Head
FLAIR MRI.
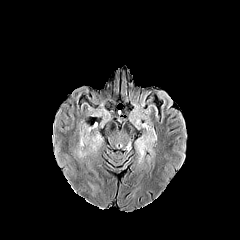
T1-weighted magnetic resonance.
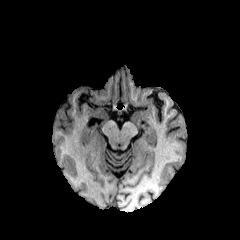
Post-contrast T1-weighted MR image.
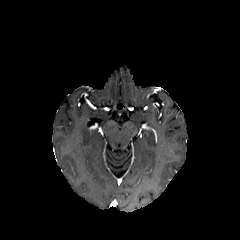
T2-weighted MR.
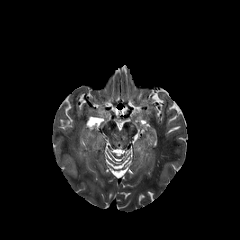
Edema: bbox=[137, 135, 153, 161].